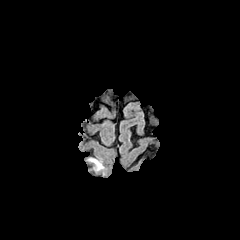
FLAIR MR.
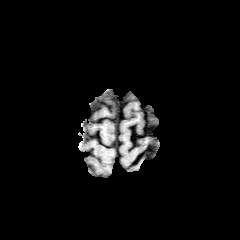
T1-weighted magnetic resonance.
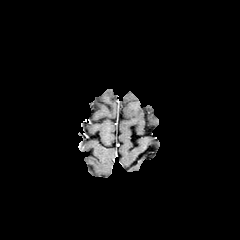
Post-contrast T1-weighted MR image.
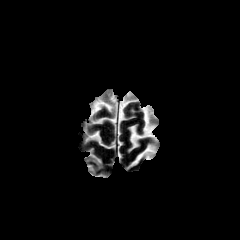
T2-weighted MRI.
240x240 px. Head.
The edema lies within <bbox>88, 158, 104, 170</bbox>.